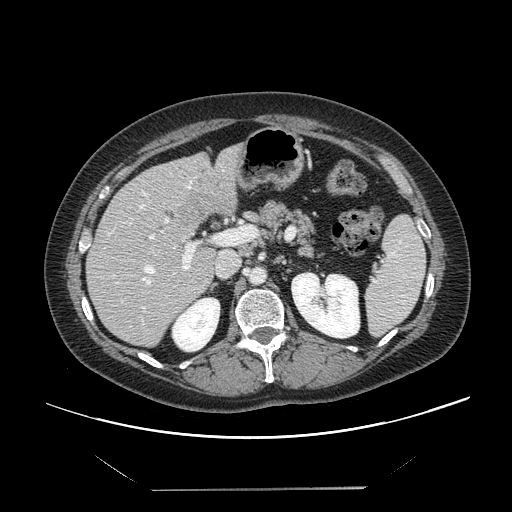

Image size 512x512; CT slice
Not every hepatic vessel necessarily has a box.
Liver tumor: bounding box <box>174,186,231,228</box>.
Hepatic vessel: bounding box <box>107,228,114,235</box>, <box>148,234,155,239</box>, <box>122,218,133,225</box>, <box>141,263,155,285</box>, <box>112,274,115,277</box>, <box>164,217,168,223</box>, <box>215,226,256,244</box>, <box>161,231,163,232</box>, <box>115,282,119,283</box>, <box>181,237,197,271</box>, <box>142,307,145,310</box>, <box>121,300,122,301</box>, <box>216,250,239,275</box>, <box>137,190,150,211</box>.